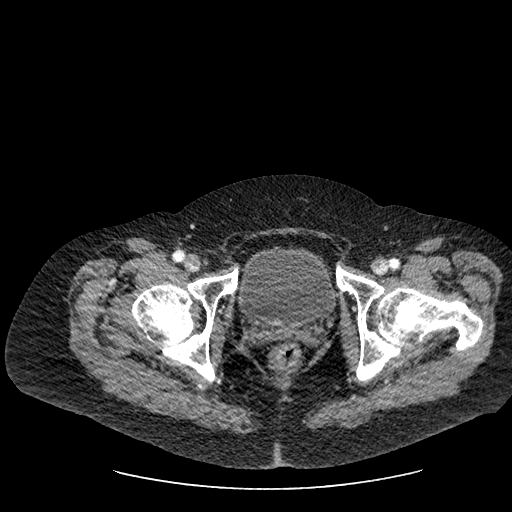

Computed tomography; 512x512 px

The urinary bladder appears at 234, 246, 337, 331.